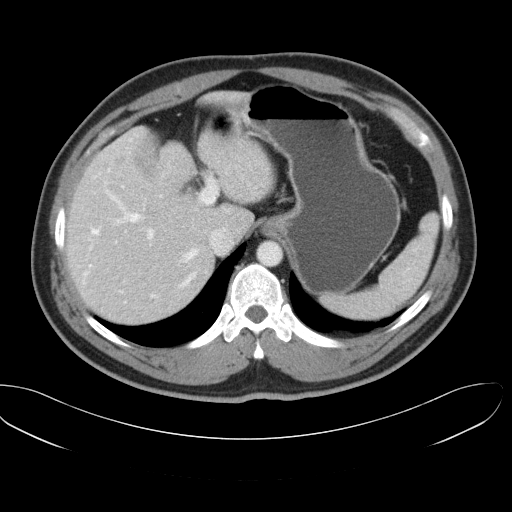
Abdomen | Computed tomography
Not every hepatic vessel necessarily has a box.
Liver tumor at 112, 156, 124, 166.
Top 15 of 20 hepatic vessel regions at 179, 272, 195, 287; 126, 147, 130, 153; 103, 178, 143, 224; 150, 294, 157, 296; 89, 265, 93, 267; 214, 227, 232, 250; 143, 200, 145, 209; 199, 179, 215, 203; 85, 226, 100, 249; 78, 271, 89, 284; 129, 134, 137, 140; 182, 248, 198, 265; 92, 157, 112, 178; 241, 176, 243, 179; 147, 228, 153, 244.